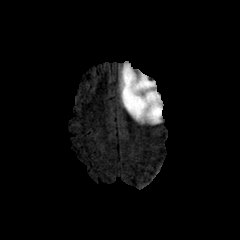
FLAIR magnetic resonance.
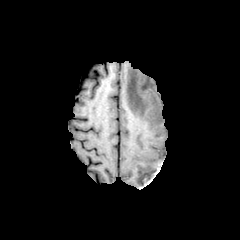
T1-weighted MRI.
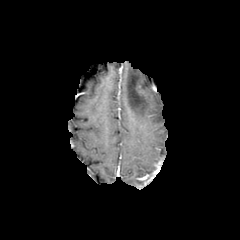
Post-contrast T1-weighted MR image of the same slice.
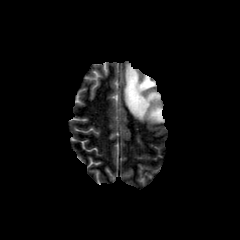
T2-weighted MR.
Head
The edema lies within 121,64,161,124.